FLAIR MR image.
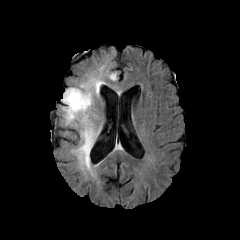
T1-weighted MR image.
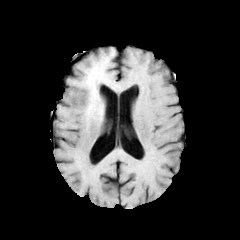
Post-contrast T1-weighted MR image.
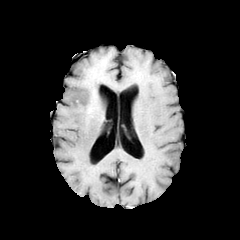
T2-weighted MR image.
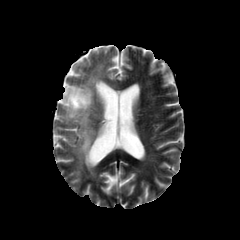
Brain
3 edema regions are located at [x1=95, y1=81, x2=103, y2=103], [x1=61, y1=78, x2=99, y2=177], [x1=91, y1=66, x2=116, y2=85]. The non-enhancing tumor core is bounded by [x1=84, y1=78, x2=101, y2=103].